CT image. 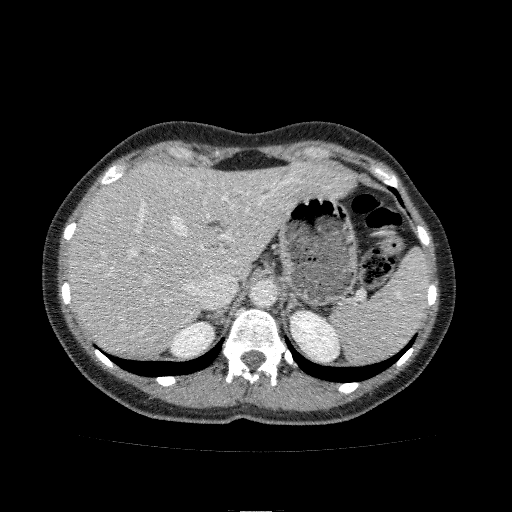

Kidney: (left=291, top=311, right=339, bottom=361), (left=171, top=322, right=213, bottom=356).
Liver: (left=67, top=159, right=349, bottom=354).